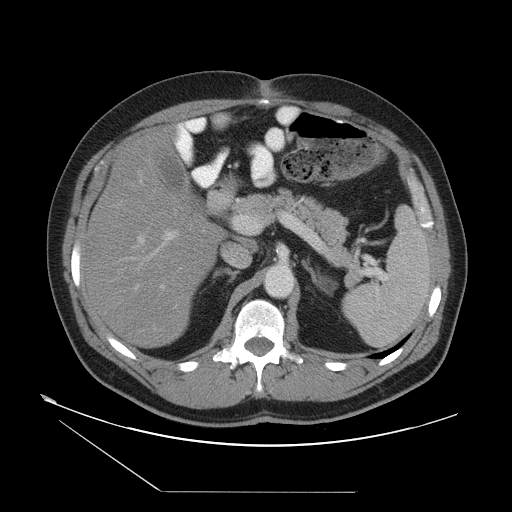
Liver | CT image
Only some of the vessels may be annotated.
Hepatic vessel: (132, 246, 136, 248), (137, 236, 143, 244), (138, 231, 177, 268), (160, 285, 163, 289), (153, 326, 154, 329), (135, 285, 137, 288), (174, 306, 175, 308).